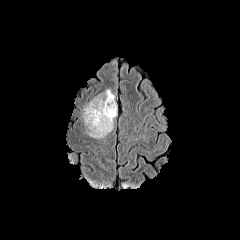
FLAIR MRI.
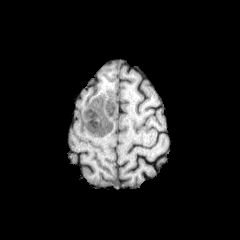
T1-weighted MR.
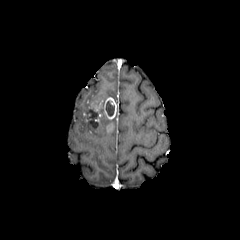
Post-contrast T1-weighted magnetic resonance of the same slice.
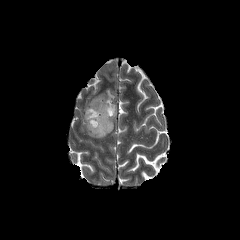
Same slice, T2-weighted magnetic resonance.
edema:
  - bbox(105, 89, 114, 99)
  - bbox(84, 116, 112, 138)
enhancing_tumor:
  - bbox(106, 124, 113, 133)
  - bbox(90, 99, 103, 111)
  - bbox(104, 97, 117, 118)
non-enhancing_tumor_core:
  - bbox(85, 100, 114, 128)
  - bbox(106, 100, 114, 116)
  - bbox(90, 96, 103, 105)